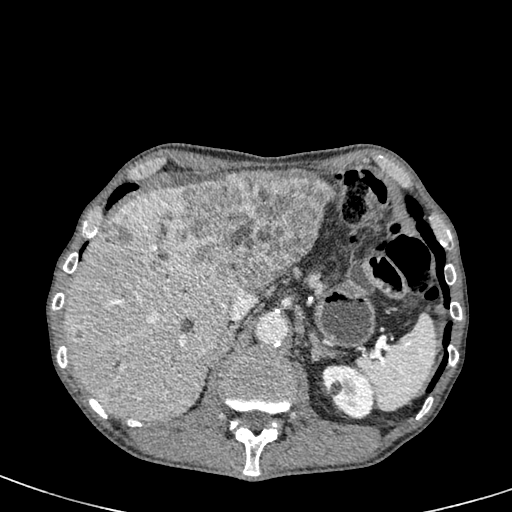
Computed tomography, Liver
Liver — <bbox>275, 254, 305, 277</bbox>, <bbox>63, 186, 244, 421</bbox>, <bbox>269, 170, 319, 178</bbox>.
Liver lesion — <bbox>104, 223, 131, 243</bbox>, <bbox>182, 172, 334, 290</bbox>.
Kidney — <bbox>324, 367, 374, 419</bbox>.